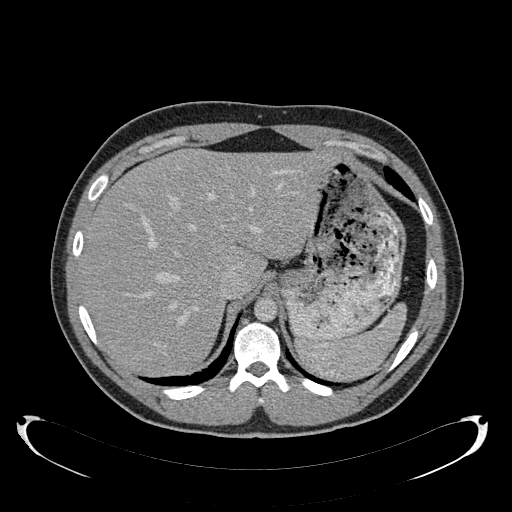
CT image. Liver = <box>81,149,337,372</box>.